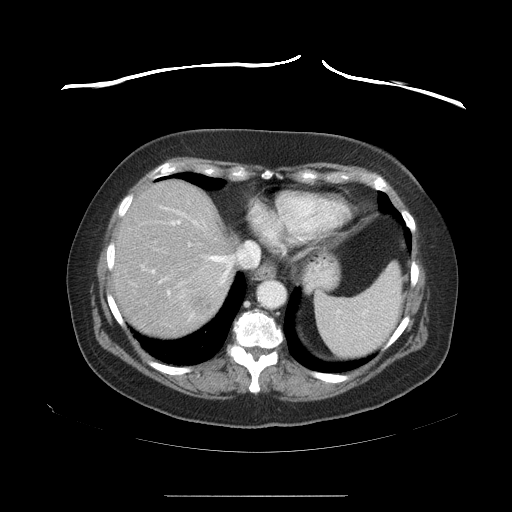
Abdomen | CT image
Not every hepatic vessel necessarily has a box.
Liver tumor: bounding box [186,288,213,316].
Hepatic vessel: bounding box [160,207,188,218], [188,243,190,245], [206,242,260,285], [166,291,169,294], [158,280,162,283], [189,219,197,225], [151,270,154,273], [201,221,205,230], [171,220,179,224].